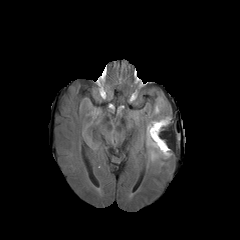
FLAIR MR image.
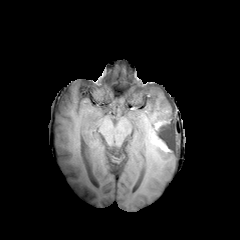
T1-weighted MR of the same slice.
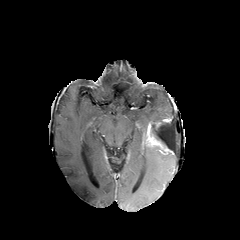
Post-contrast T1-weighted magnetic resonance.
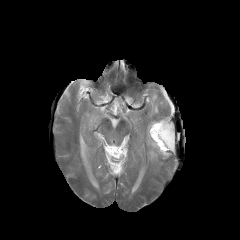
T2-weighted MRI.
240x240 px; Brain
Non-enhancing tumor core: left=152, top=124, right=173, bottom=149.
Enhancing tumor: left=147, top=124, right=169, bottom=154.
Edema: left=95, top=89, right=109, bottom=99; left=141, top=98, right=171, bottom=164.